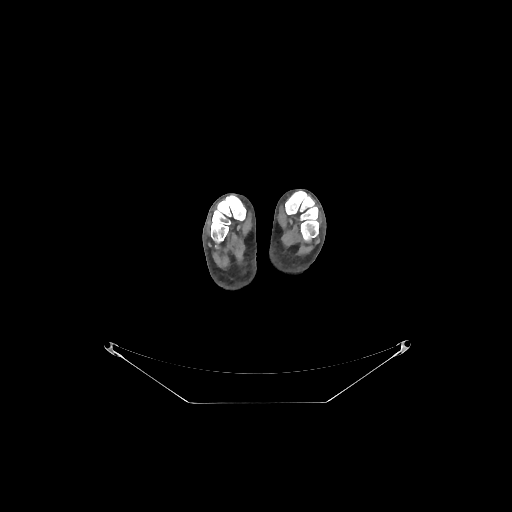

512x512; CT scan slice

2 bone regions appear at 285, 191, 318, 239; 211, 195, 245, 243.